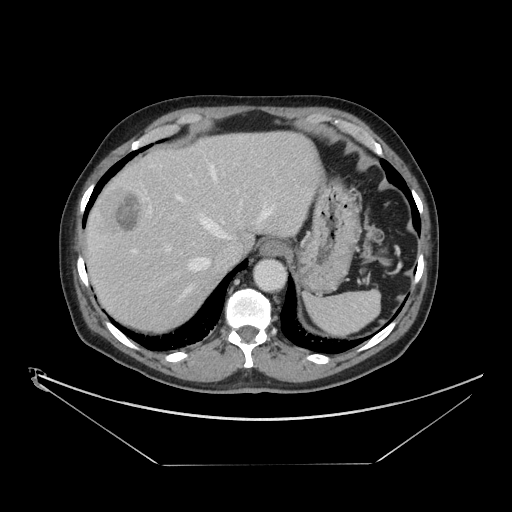 CT scan slice
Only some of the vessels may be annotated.
<segmentation>
  <liver_tumor>[95, 188, 146, 236]</liver_tumor>
  <hepatic_vessel>[211, 166, 216, 181], [183, 285, 192, 295], [189, 174, 190, 176], [237, 210, 239, 212], [175, 195, 181, 199], [148, 203, 151, 213], [240, 199, 242, 205], [144, 198, 147, 200], [201, 218, 230, 238], [190, 258, 209, 270], [222, 221, 224, 223], [165, 248, 170, 250], [132, 249, 135, 251], [257, 209, 271, 221]</hepatic_vessel>
</segmentation>